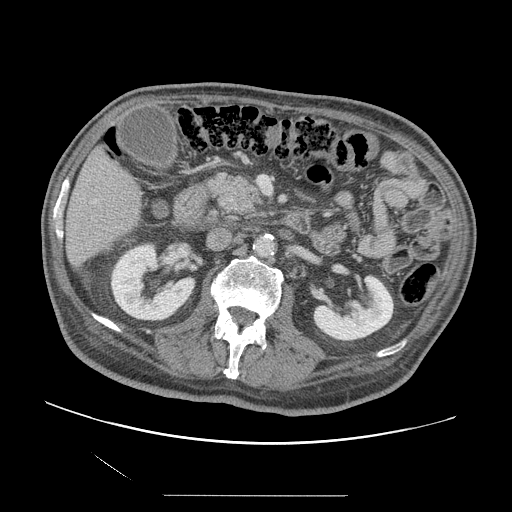
Image size 512x512 | CT
pancreas:
  - [215,174,263,217]